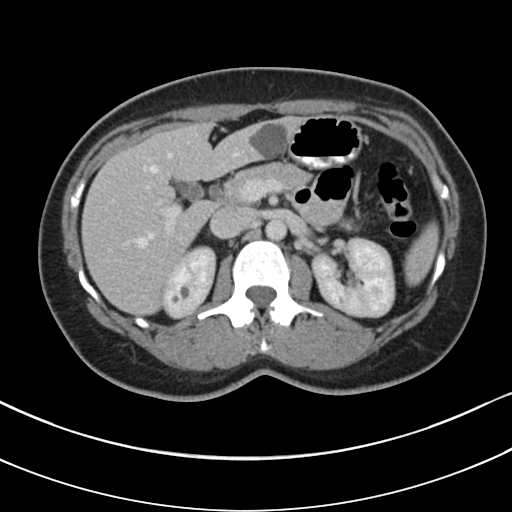

Abdomen; CT; 512x512 px
pancreas: <bbox>220, 162, 312, 203</bbox>